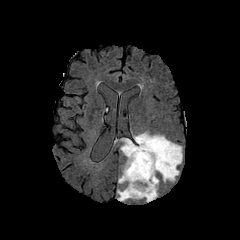
FLAIR MR.
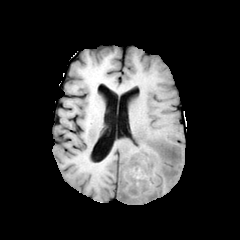
T1-weighted MR of the same slice.
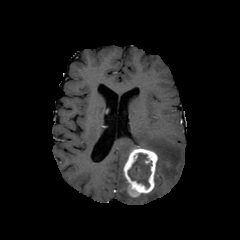
Post-contrast T1-weighted MRI of the same slice.
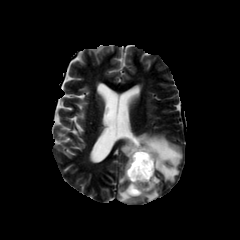
T2-weighted MRI.
240x240 px
<segmentation>
  <non-enhancing_tumor_core>l=128, t=153, r=149, b=180</non-enhancing_tumor_core>
  <edema>l=118, t=175, r=126, b=184; l=133, t=132, r=182, b=182; l=117, t=177, r=159, b=202; l=120, t=137, r=134, b=158</edema>
  <enhancing_tumor>l=123, t=145, r=158, b=197</enhancing_tumor>
</segmentation>